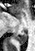

MR. Medial temporal lobe.

The posterior hippocampus lies within [14,29,27,44].